Field of view 240x240 mm; Brain
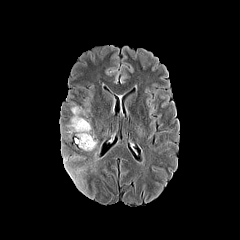
FLAIR MR.
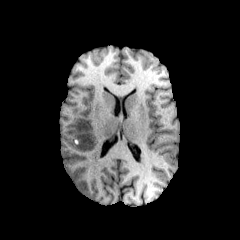
T1-weighted MR of the same slice.
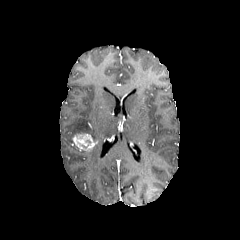
Post-contrast T1-weighted MRI of the same slice.
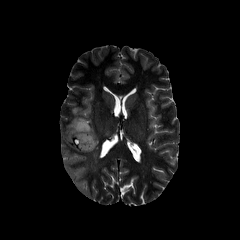
T2-weighted MR image of the same slice.
enhancing_tumor:
  - x1=74 y1=132 x2=96 y2=151
edema:
  - x1=63 y1=155 x2=85 y2=183
  - x1=88 y1=142 x2=102 y2=167
  - x1=67 y1=106 x2=91 y2=140